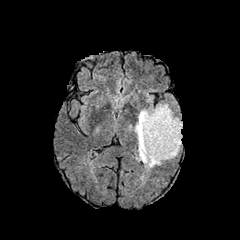
FLAIR MR.
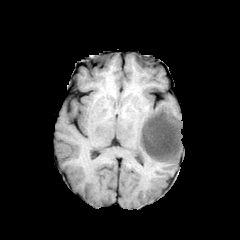
T1-weighted MR of the same slice.
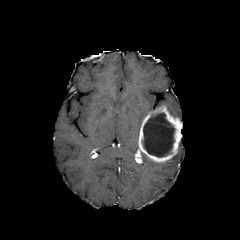
Post-contrast T1-weighted MR image.
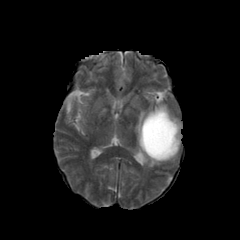
Same slice, T2-weighted MR image.
Annotated regions:
• edema: {"x1": 142, "y1": 156, "x2": 164, "y2": 170}, {"x1": 133, "y1": 103, "x2": 172, "y2": 148}
• non-enhancing tumor core: {"x1": 143, "y1": 113, "x2": 174, "y2": 156}
• enhancing tumor: {"x1": 138, "y1": 105, "x2": 182, "y2": 162}